FLAIR MR image.
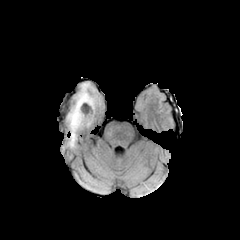
T1-weighted magnetic resonance.
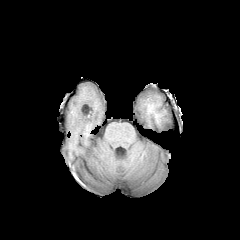
Post-contrast T1-weighted MR.
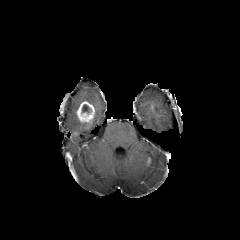
T2-weighted MR image.
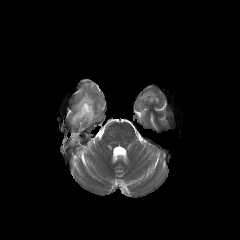
240x240 px.
The enhancing tumor is located at (76,100,94,122). The non-enhancing tumor core is located at (82,104,91,114). The edema is at (67,83,96,146).